Heart; 320x320 px; MR image; Slice 68/120
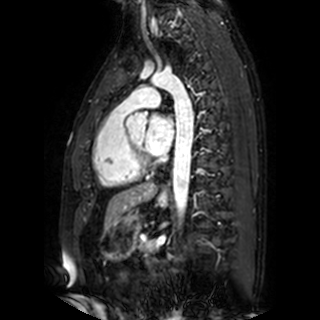
Left atrium: 145:114:173:154.